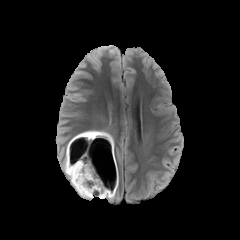
FLAIR MR image.
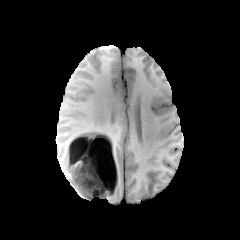
T1-weighted MR.
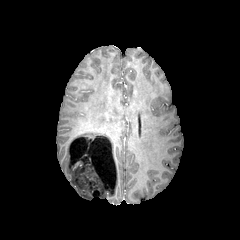
Same slice, post-contrast T1-weighted MRI.
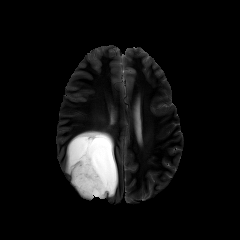
T2-weighted MRI of the same slice.
Brain
The non-enhancing tumor core appears at box(68, 131, 114, 195). 2 edema regions appear at box(98, 137, 117, 197); box(64, 137, 93, 198).